512x512 px; Lower abdomen; Computed tomography
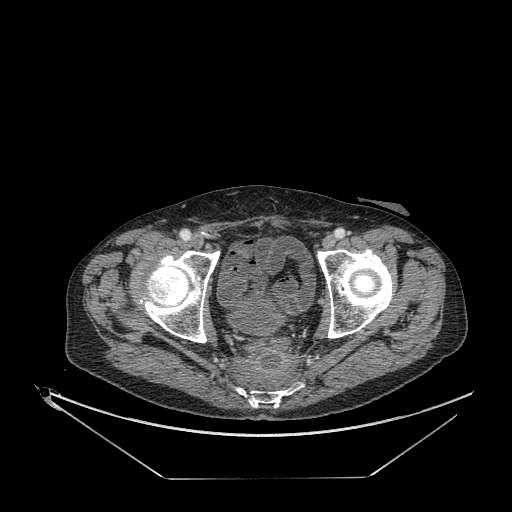 Urinary bladder — bbox(226, 282, 290, 332); bbox(261, 242, 279, 264).